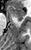

Medial temporal lobe, MR image
{"posterior_hippocampus": ["[17,19,22,20]"], "anterior_hippocampus": ["[9,6,24,18]"]}